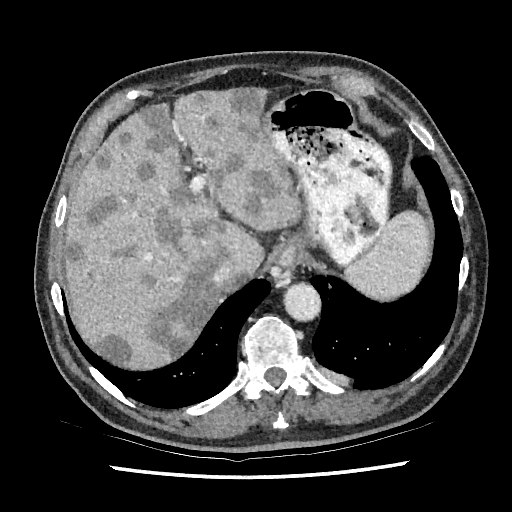
Abdomen, CT image
The principal 15 hepatic lesion regions (of 17) are located at <bbox>207, 151, 244, 193</bbox>, <bbox>96, 335, 131, 363</bbox>, <bbox>66, 238, 82, 263</bbox>, <bbox>140, 271, 153, 285</bbox>, <bbox>191, 92, 209, 109</bbox>, <bbox>168, 184, 189, 206</bbox>, <bbox>203, 113, 222, 133</bbox>, <bbox>149, 208, 230, 357</bbox>, <bbox>242, 165, 290, 219</bbox>, <bbox>116, 247, 134, 258</bbox>, <bbox>136, 160, 154, 182</bbox>, <bbox>82, 197, 122, 227</bbox>, <bbox>96, 146, 111, 169</bbox>, <bbox>139, 104, 178, 152</bbox>, <bbox>230, 89, 265, 143</bbox>. 2 liver regions are located at <bbox>222, 221, 263, 282</bbox>, <bbox>66, 87, 300, 367</bbox>.